FLAIR MR.
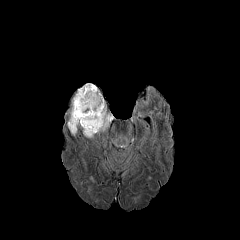
T1-weighted magnetic resonance.
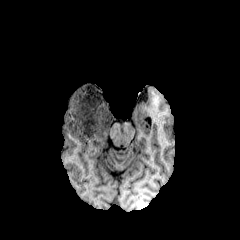
Post-contrast T1-weighted MR.
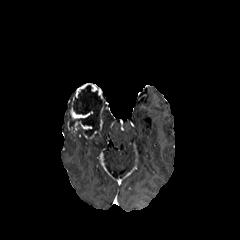
T2-weighted magnetic resonance.
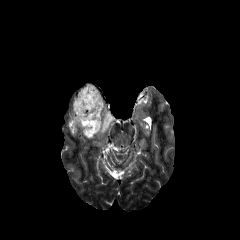
Edema at x1=100, y1=118, x2=113, y2=134.
Enhancing tumor at x1=72, y1=83, x2=109, y2=116; x1=68, y1=121, x2=92, y2=133; x1=70, y1=108, x2=93, y2=118; x1=80, y1=130, x2=96, y2=140.
Non-enhancing tumor core at x1=65, y1=86, x2=108, y2=136.